FLAIR MRI.
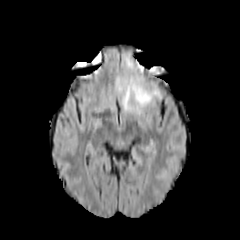
T1-weighted MR.
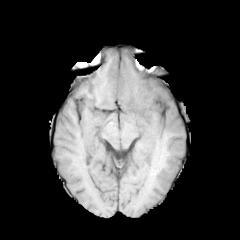
Post-contrast T1-weighted MRI.
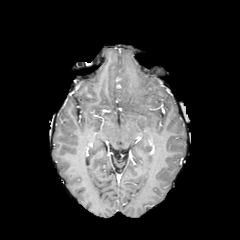
T2-weighted MR.
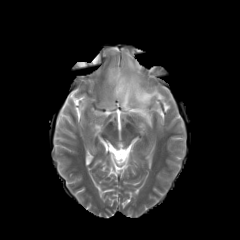
Image size 240x240
Edema = [114, 55, 161, 121].